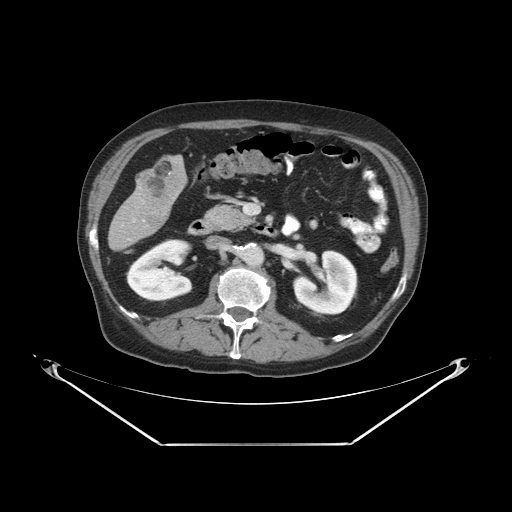
CT
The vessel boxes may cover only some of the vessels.
hepatic_vessel:
  - 133, 219, 135, 221
liver_tumor:
  - 136, 157, 176, 203